Slice index 70
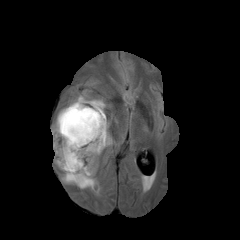
FLAIR MRI.
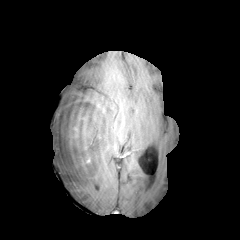
T1-weighted magnetic resonance of the same slice.
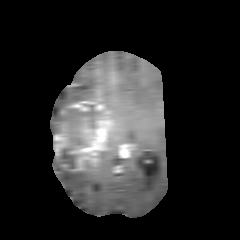
Same slice, post-contrast T1-weighted MR.
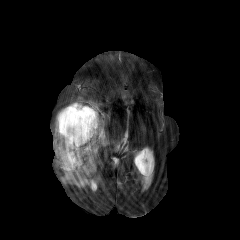
T2-weighted MR image.
Annotated regions:
- enhancing tumor: (54, 101, 108, 170)
- edema: (51, 95, 106, 150), (60, 166, 97, 189)
- non-enhancing tumor core: (53, 147, 76, 171), (54, 108, 95, 134), (72, 138, 81, 144)